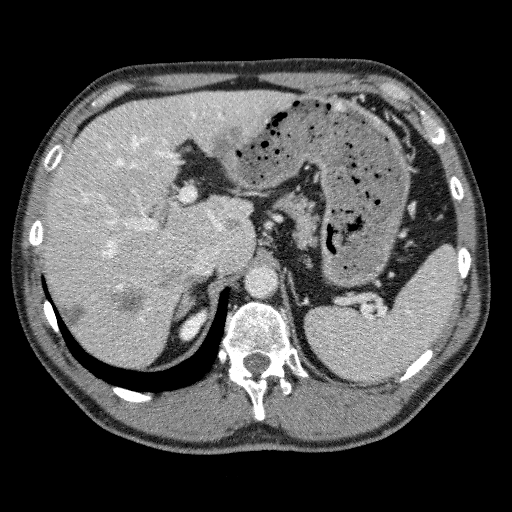 Image size 512x512; Computed tomography
Findings:
- kidney: 181, 312, 205, 339
- focal liver lesion: 109, 286, 146, 312; 147, 201, 173, 229; 157, 267, 181, 288; 210, 125, 244, 168; 224, 216, 241, 235; 60, 303, 85, 327
- liver: 44, 89, 294, 367